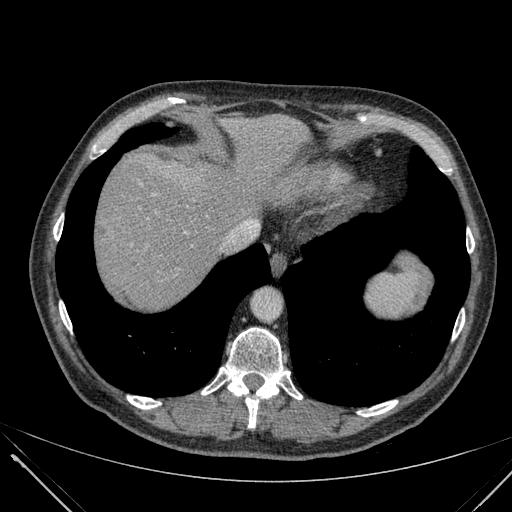

CT | 512x512

2 liver regions are bounded by 95:114:331:311, 310:162:329:165.